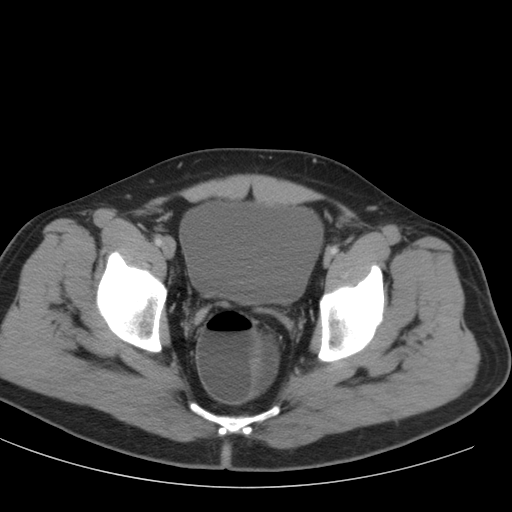
Lower abdomen, CT

Urinary bladder — [181, 195, 322, 304].